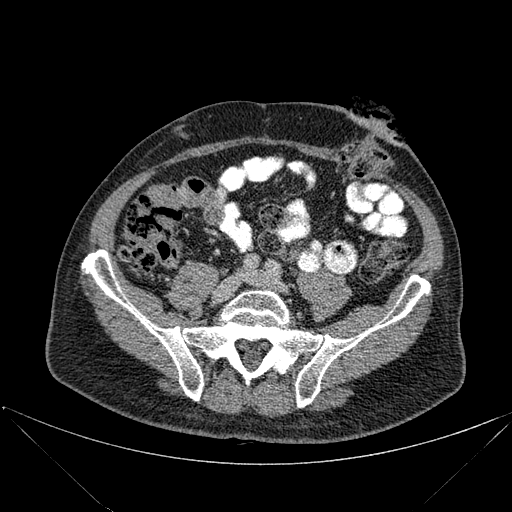 CT | 512x512 px
Bone = x1=82 y1=250 x2=430 y2=407.